Slice index 24. Liver. CT scan slice. Image size 512x512.

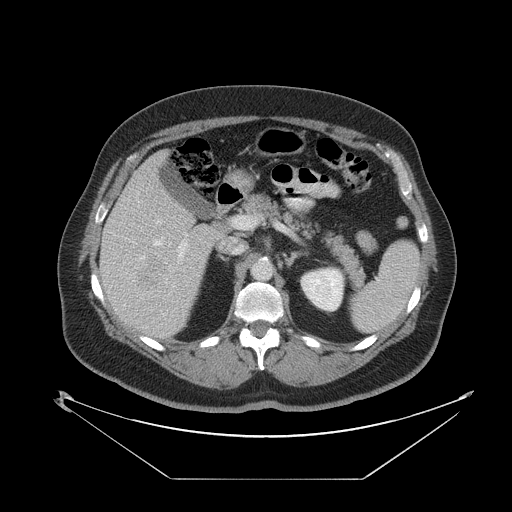

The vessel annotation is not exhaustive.
The liver tumor lies within rect(140, 264, 164, 285). 6 hepatic vessel regions are located at rect(168, 242, 170, 246); rect(157, 221, 161, 223); rect(184, 232, 187, 236); rect(177, 239, 188, 263); rect(169, 265, 171, 267); rect(154, 241, 160, 245).